Field of view 415 mm wide, 2.50 mm slice spacing. Computed tomography. Abdomen.
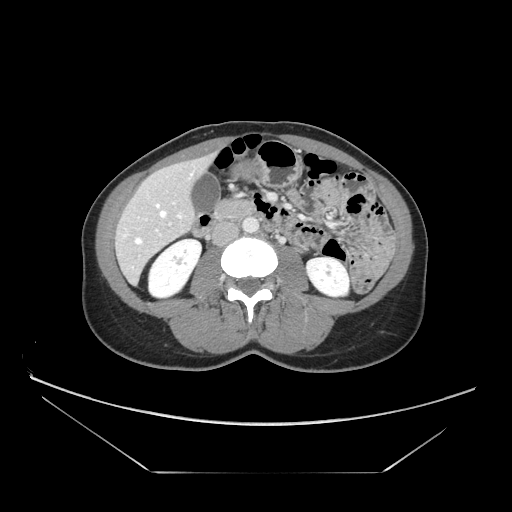

Pancreas at 216, 199, 255, 219.